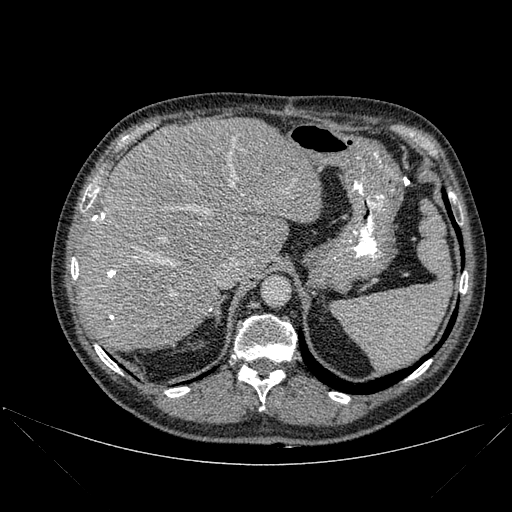
CT image, Image size 512x512, Abdomen

{
  "lung": [
    "[299, 309, 457, 393]",
    "[442, 189, 463, 265]"
  ],
  "bone": [
    "[232, 315, 296, 362]",
    "[71, 257, 78, 279]",
    "[83, 185, 98, 207]",
    "[407, 359, 431, 379]",
    "[329, 392, 349, 403]",
    "[165, 387, 189, 397]",
    "[238, 365, 284, 403]",
    "[95, 345, 121, 373]",
    "[460, 274, 467, 293]"
  ],
  "liver": [
    "[77, 117, 322, 351]"
  ]
}